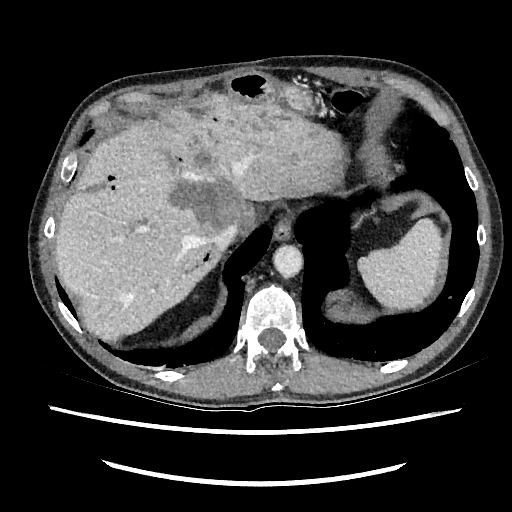

Abdomen. Computed tomography. hepatic_lesion:
  - (87,183,101,191)
  - (164,150,181,167)
  - (195,153,211,167)
  - (170,179,254,233)
liver:
  - (56,94,341,338)